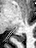 Hippocampus. Magnetic resonance.

The posterior hippocampus lies within 14, 34, 24, 41.